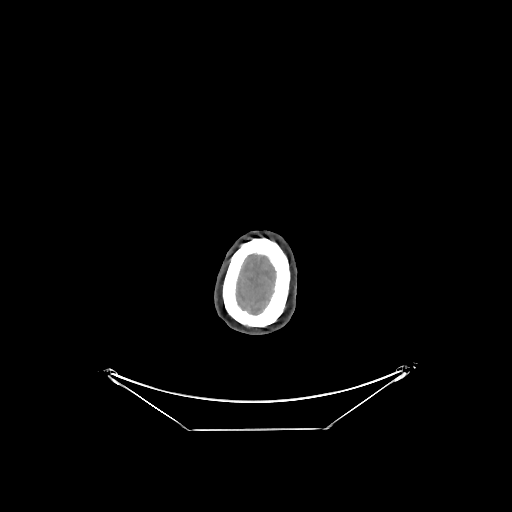
CT scan slice, Brain
Brain — (236, 254, 275, 314).